FLAIR MR image.
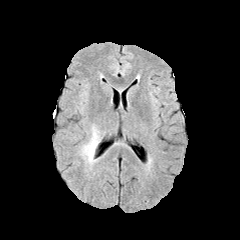
T1-weighted magnetic resonance.
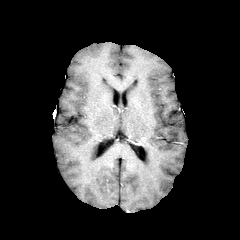
Post-contrast T1-weighted MR.
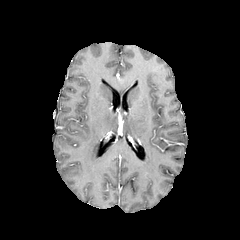
T2-weighted MRI.
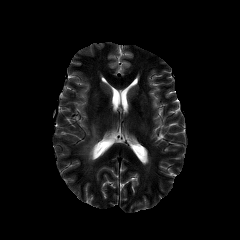
Brain
The edema lies within region(79, 124, 102, 165).